Slice 79 of 756; Computed tomography

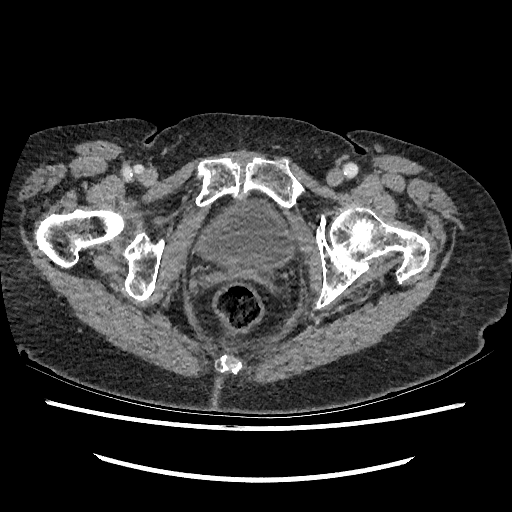
The urinary bladder is at x1=193 y1=197 x2=301 y2=282.